Slice 335 of 751. CT.
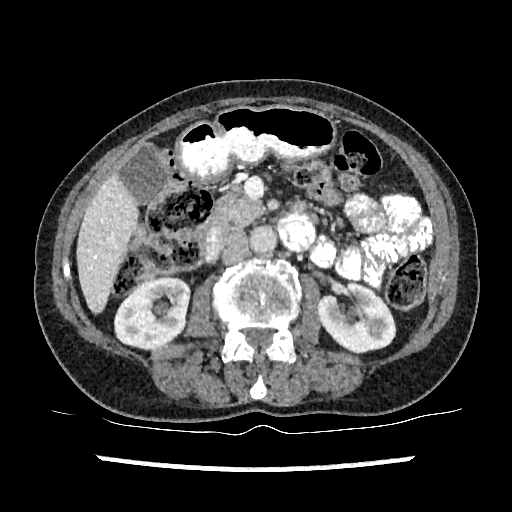 * kidney: <bbox>319, 284, 394, 351</bbox>, <bbox>115, 279, 188, 347</bbox>
* liver: <bbox>77, 175, 138, 313</bbox>